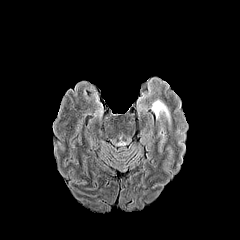
FLAIR magnetic resonance.
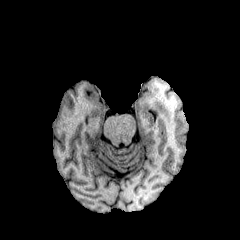
T1-weighted MRI of the same slice.
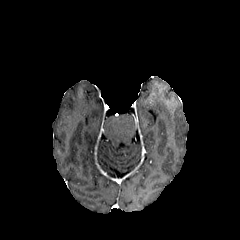
Post-contrast T1-weighted magnetic resonance of the same slice.
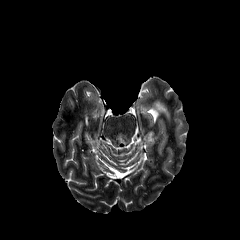
T2-weighted magnetic resonance.
Brain.
edema: x1=151, y1=101, x2=171, y2=130